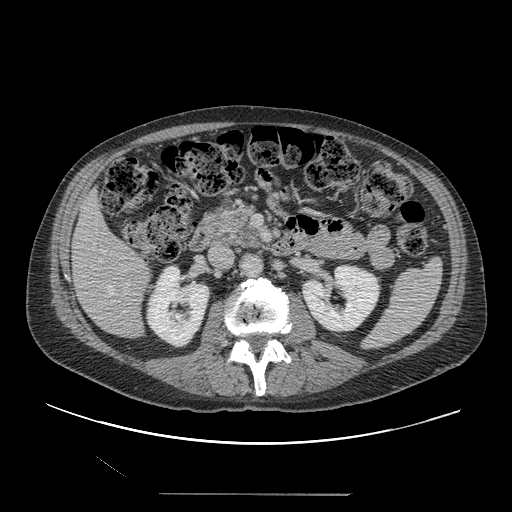

CT.
Annotated regions:
- pancreas: (209, 199, 262, 248)